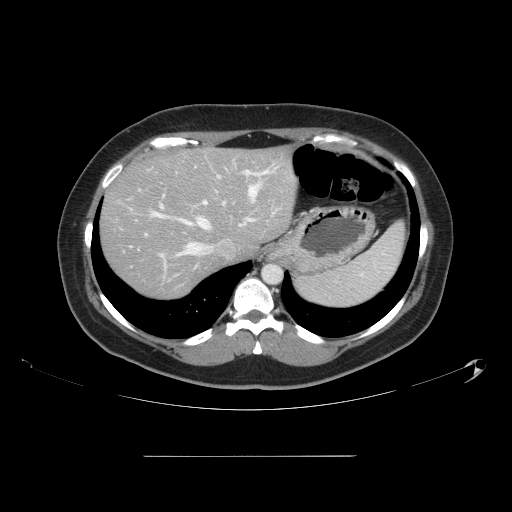
CT slice, Liver

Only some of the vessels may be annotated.
<segmentation>
  <hepatic_vessel>[196, 217, 209, 228], [240, 218, 251, 225], [179, 219, 190, 223], [217, 175, 219, 177], [249, 183, 260, 201], [244, 169, 272, 176], [181, 243, 200, 254], [159, 254, 162, 256], [223, 201, 224, 203], [203, 201, 206, 203], [160, 204, 162, 207], [152, 212, 165, 216]</hepatic_vessel>
</segmentation>